Lower abdomen; CT scan slice 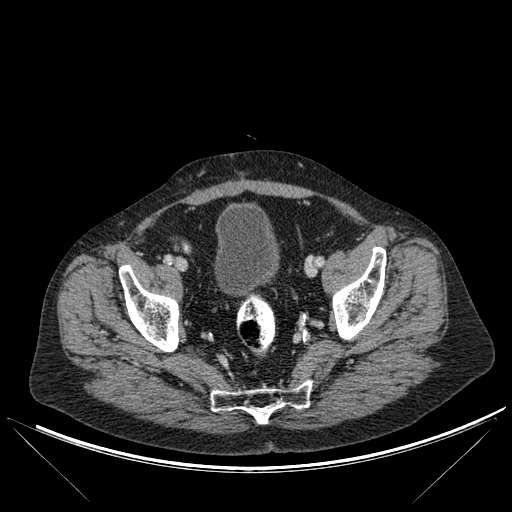
{"bone": ["l=333, t=247, r=386, b=339", "l=119, t=265, r=178, b=351", "l=211, t=380, r=312, b=424"], "urinary_bladder": ["l=214, t=204, r=279, b=297"]}